Cardiac, MRI slice
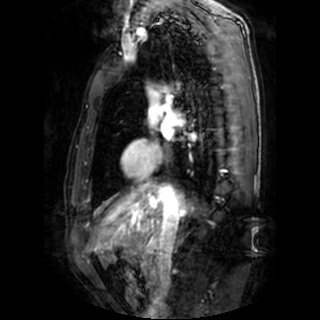

The left atrium is bounded by box(162, 128, 172, 139).